Field of view 310x310 mm, CT, Slice 31/77, Image size 512x512
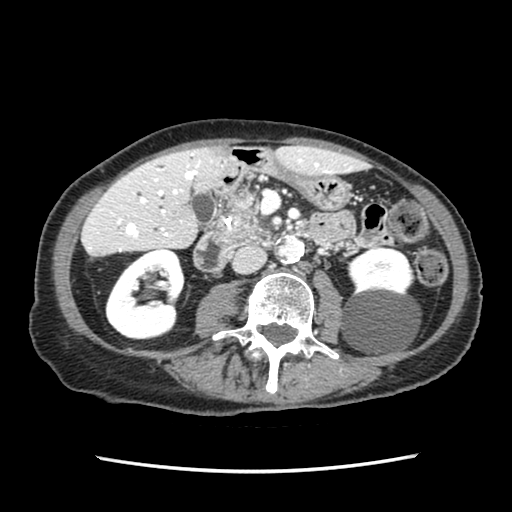

Pancreas — 219:192:269:245.